Slice 98/155 | Image size 240x240
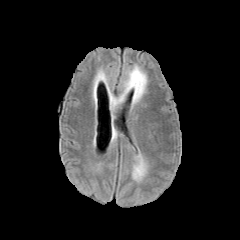
FLAIR magnetic resonance.
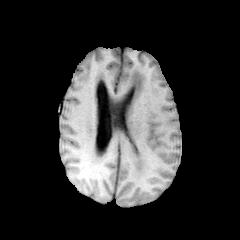
T1-weighted MRI of the same slice.
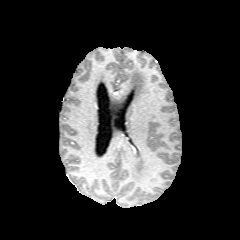
Post-contrast T1-weighted MR image of the same slice.
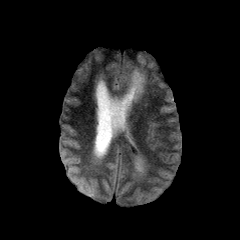
T2-weighted magnetic resonance.
* edema: l=110, t=65, r=147, b=111; l=111, t=129, r=117, b=142; l=131, t=148, r=147, b=180